Medial temporal lobe. Slice index 16. Field of view 38x50 mm. MR image. 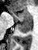

Segmented structures:
* posterior hippocampus: [16,23,31,32]
* anterior hippocampus: [10,9,31,22]